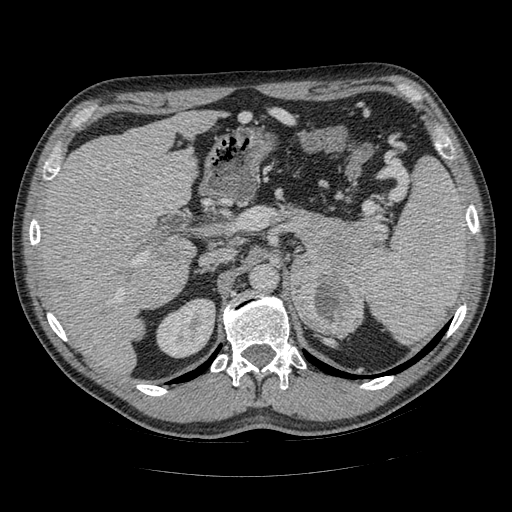
CT
The pancreas is bounded by box=[287, 210, 379, 271]. The pancreatic tumor lies within box=[291, 251, 364, 337].